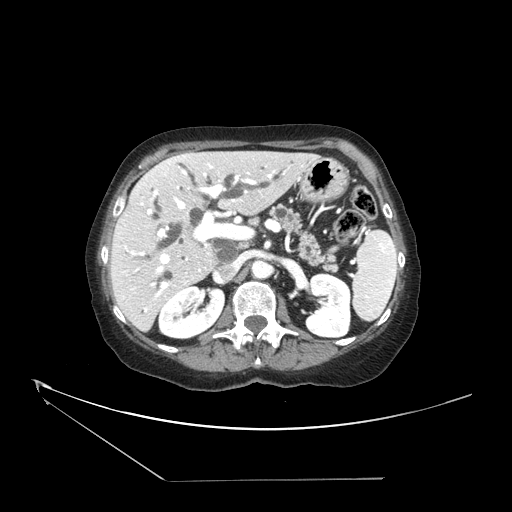
Abdomen | CT image | 512x512 px

<segmentation>
  <pancreas>{"x1": 271, "y1": 206, "x2": 325, "y2": 265}</pancreas>
</segmentation>